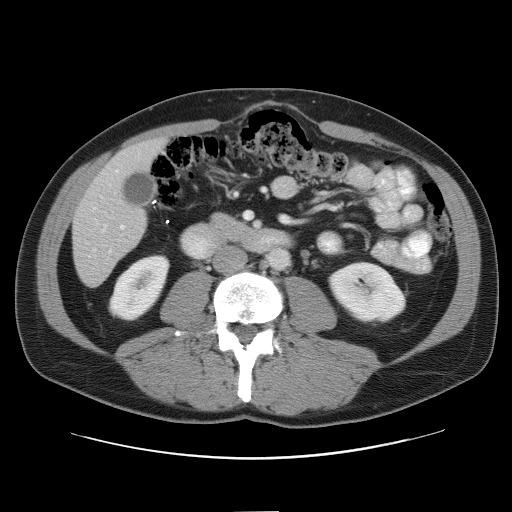 Abdomen; Image size 512x512; CT slice
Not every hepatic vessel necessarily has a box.
hepatic vessel: bbox(120, 226, 123, 228); bbox(109, 250, 110, 252); bbox(92, 249, 94, 251); bbox(93, 208, 95, 209); bbox(115, 170, 117, 172); bbox(101, 225, 105, 232)